Image size 512x512. Abdomen. Computed tomography. 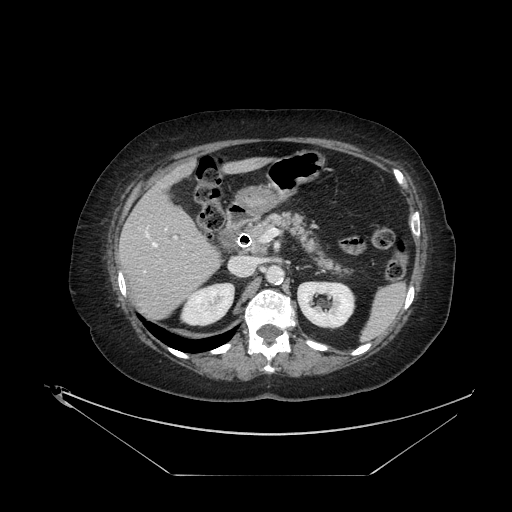
pancreas: 245, 213, 349, 272